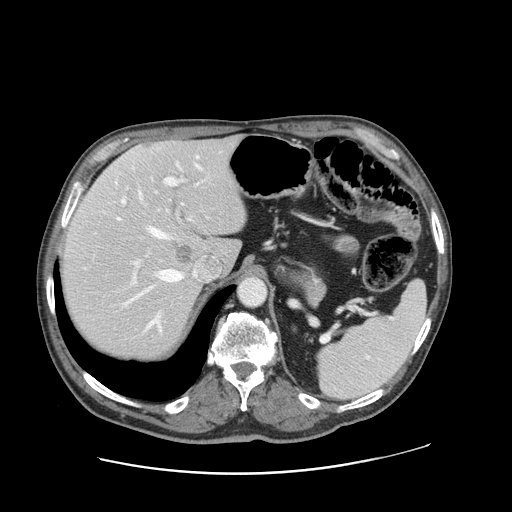

Abdomen, Computed tomography
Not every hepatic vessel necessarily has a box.
liver tumor: (143,142,151,148), (173,244,197,264) | hepatic vessel: (125,303,127,304), (150,228,166,238), (177,163,179,167), (133,275,135,283), (139,192,141,198), (131,294,140,300), (196,165,201,168), (122,198,125,203), (165,177,175,185), (133,261,138,266), (145,317,160,330), (143,288,149,292), (158,269,181,280), (118,218,120,219)